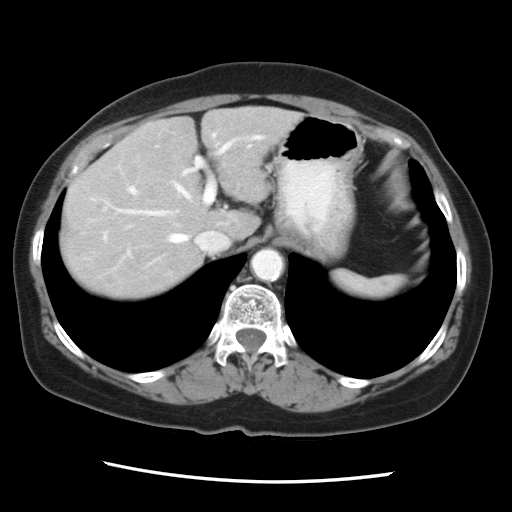

512x512 px. Liver. Computed tomography.

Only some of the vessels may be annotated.
Hepatic vessel: bounding box [128, 186, 138, 195], [196, 157, 200, 163], [172, 181, 191, 199], [102, 200, 178, 216], [166, 232, 190, 243], [181, 170, 188, 175], [124, 248, 130, 256], [203, 180, 214, 203], [103, 230, 107, 241], [194, 232, 227, 251].